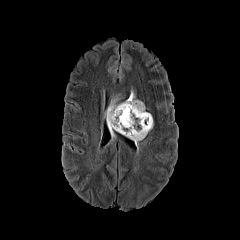
FLAIR MR image.
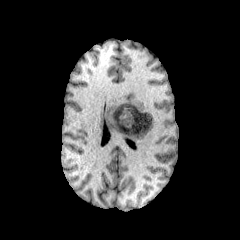
T1-weighted MRI.
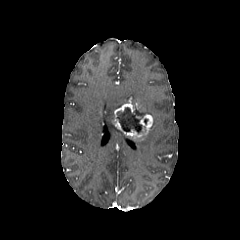
Post-contrast T1-weighted MRI of the same slice.
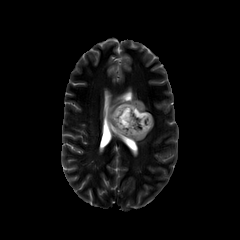
T2-weighted MRI of the same slice.
The non-enhancing tumor core lies within {"x1": 116, "y1": 101, "x2": 146, "y2": 133}. The edema is at {"x1": 103, "y1": 99, "x2": 123, "y2": 136}. 2 enhancing tumor regions appear at {"x1": 136, "y1": 101, "x2": 145, "y2": 111}, {"x1": 112, "y1": 96, "x2": 152, "y2": 142}.